Abdomen | CT scan slice | 512x512 px

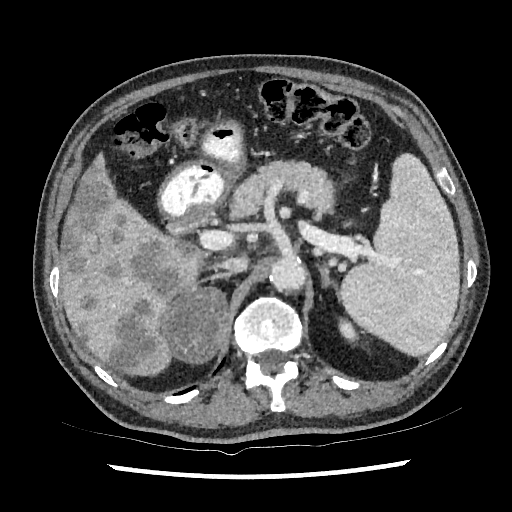
8 hepatic lesion regions appear at 129,238,184,298; 103,257,126,279; 79,329,90,343; 81,296,97,311; 107,299,161,369; 62,166,111,275; 108,214,127,248; 173,240,197,257. The kidney appears at 340,322,354,338. 2 liver regions appear at 217,243,237,260; 61,155,208,375.